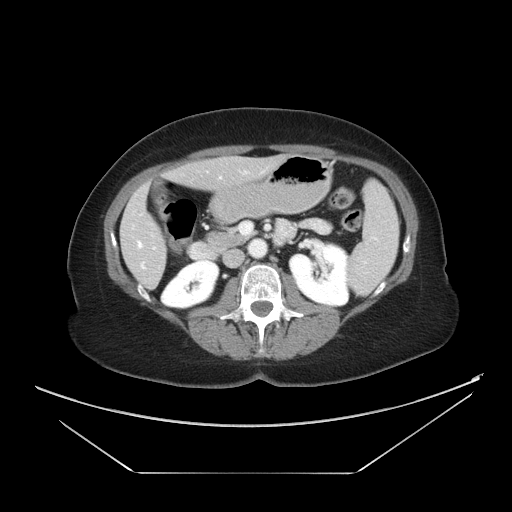
CT slice; Abdomen
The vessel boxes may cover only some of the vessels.
hepatic_vessel:
  - <box>132,225,133,228</box>
  - <box>153,247,155,249</box>
  - <box>138,241,141,247</box>
  - <box>243,171,247,173</box>
  - <box>219,176,221,178</box>
  - <box>141,262,144,268</box>